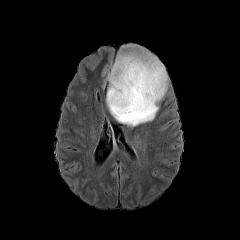
FLAIR MR image.
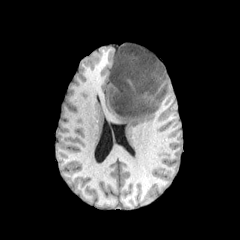
T1-weighted magnetic resonance of the same slice.
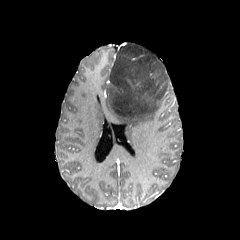
Post-contrast T1-weighted MRI.
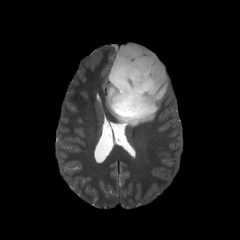
T2-weighted MRI of the same slice.
240x240 | Brain
edema:
  - l=105, t=55, r=168, b=129